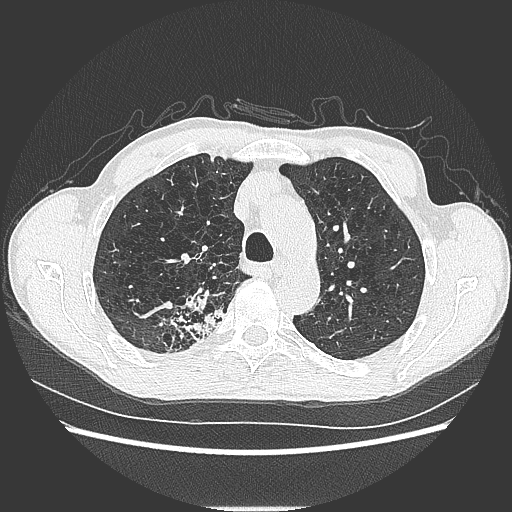 512x512 px, CT image
The lung tumor is bounded by l=154, t=288, r=227, b=347.